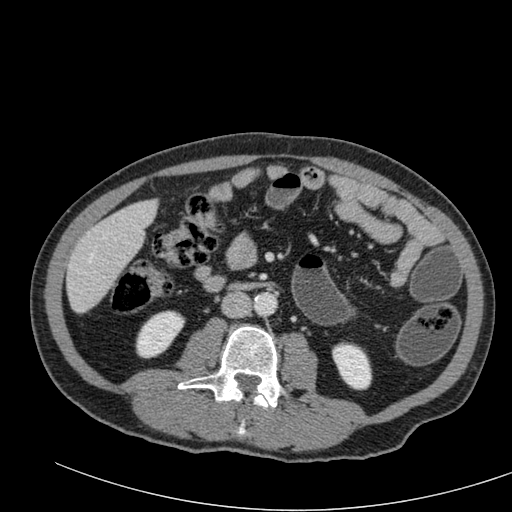

Computed tomography
Kidney: bounding box 137:312:183:357, 333:345:370:388.
Liver: bounding box 67:200:156:311.